FLAIR MR image.
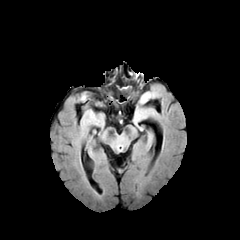
T1-weighted MR.
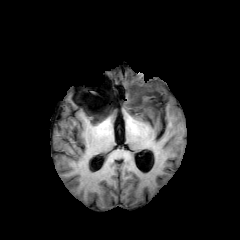
Post-contrast T1-weighted MR image.
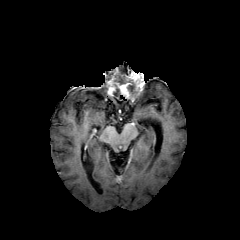
T2-weighted MR image.
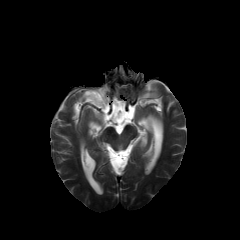
Head. 240x240 px.
The non-enhancing tumor core is bounded by bbox(133, 91, 142, 103). 2 edema regions appear at bbox(133, 89, 160, 130); bbox(145, 131, 153, 149).